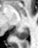 MR image.
posterior_hippocampus:
  - x1=14, y1=28, x2=29, y2=39